FLAIR magnetic resonance.
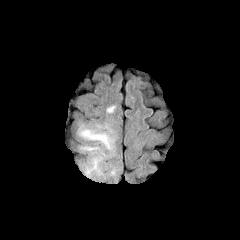
T1-weighted MR.
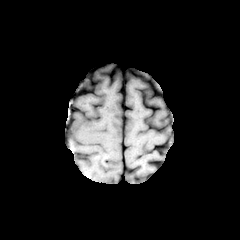
Post-contrast T1-weighted magnetic resonance.
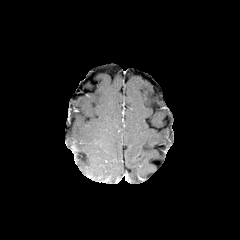
T2-weighted magnetic resonance.
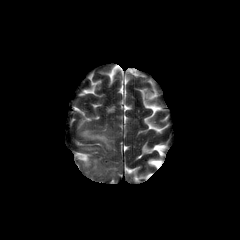
240x240 px | Brain
<segmentation>
  <edema>80,124,111,151</edema>
</segmentation>